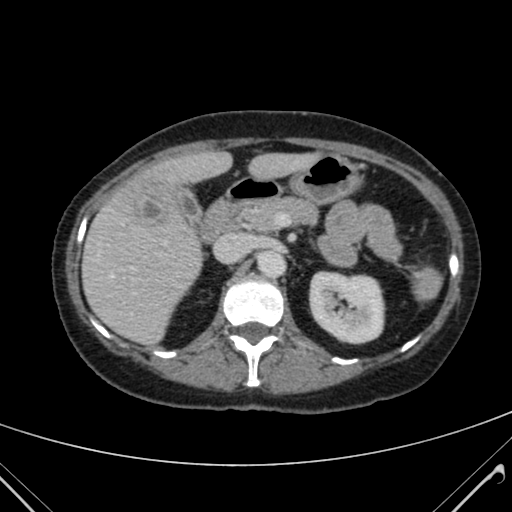
CT image; Liver

<segmentation>
  <kidney>311:274:382:342</kidney>
  <hepatic_lesion>121:176:177:229</hepatic_lesion>
  <liver>250:154:315:178, 81:151:230:343</liver>
</segmentation>